Thorax. CT slice. 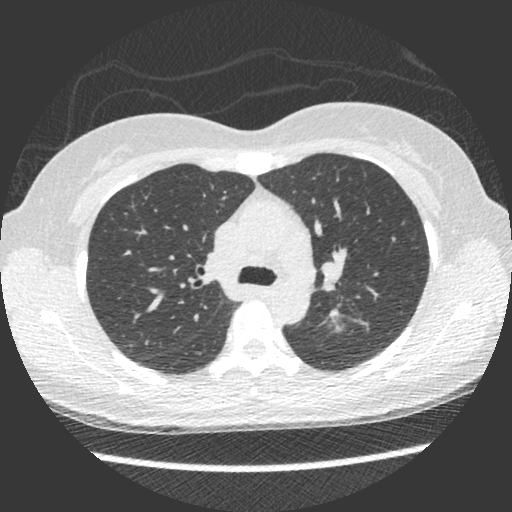
The lung tumor appears at x1=326, y1=308, x2=346, y2=338.